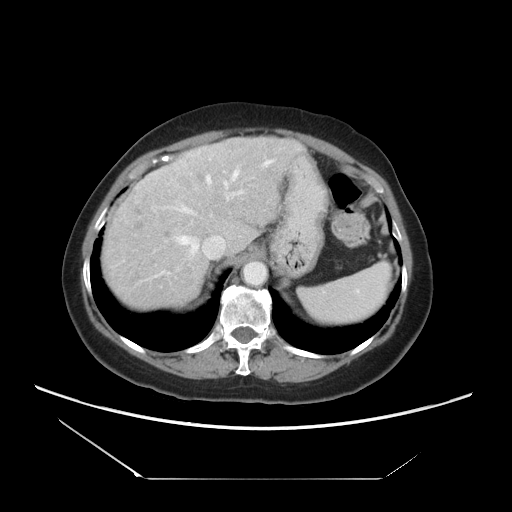 Liver, CT scan slice
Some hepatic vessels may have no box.
Findings:
- hepatic vessel: region(232, 190, 242, 195); region(206, 175, 211, 184); region(165, 206, 192, 213); region(232, 169, 238, 179); region(176, 235, 225, 254); region(226, 195, 229, 199); region(224, 181, 227, 187); region(263, 160, 272, 166); region(159, 272, 162, 274)